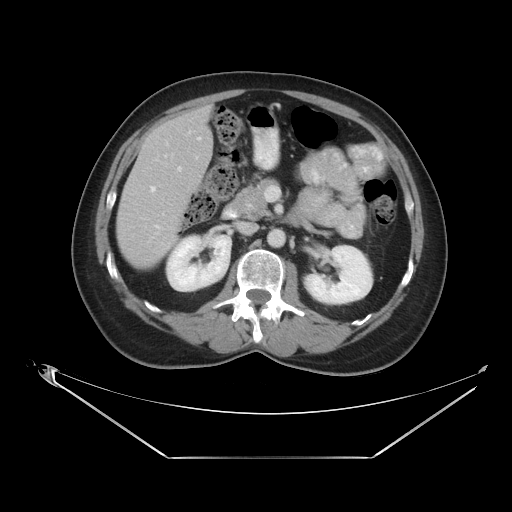
Abdomen; CT image
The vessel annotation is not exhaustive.
<segmentation>
  <liver_tumor>135, 247, 157, 264</liver_tumor>
  <hepatic_vessel>177, 166, 182, 171; 196, 156, 197, 158</hepatic_vessel>
</segmentation>